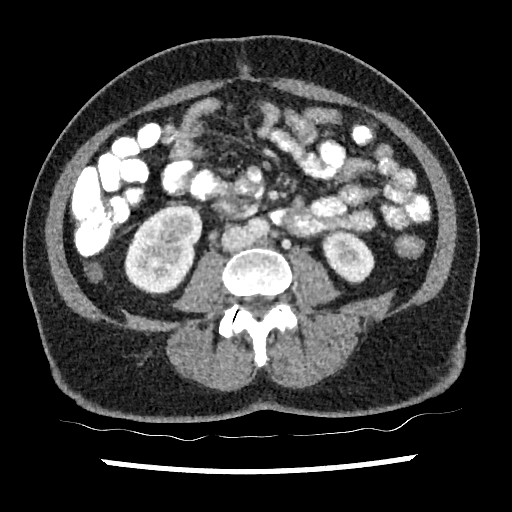 Computed tomography. Abdomen. 512x512. kidney:
  - x1=324 y1=234 x2=373 y2=280
  - x1=126 y1=206 x2=201 y2=292